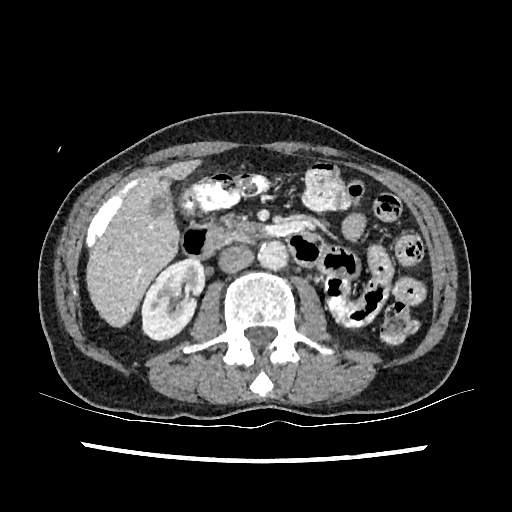

CT scan slice.
- kidney: bbox(142, 259, 204, 339)
- focal liver lesion: bbox(148, 194, 171, 219)
- liver: bbox(88, 160, 199, 325)